MR image. Hippocampus.
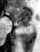 The anterior hippocampus appears at x1=9, y1=7, x2=31, y2=21. The posterior hippocampus lies within x1=19, y1=22, x2=29, y2=27.